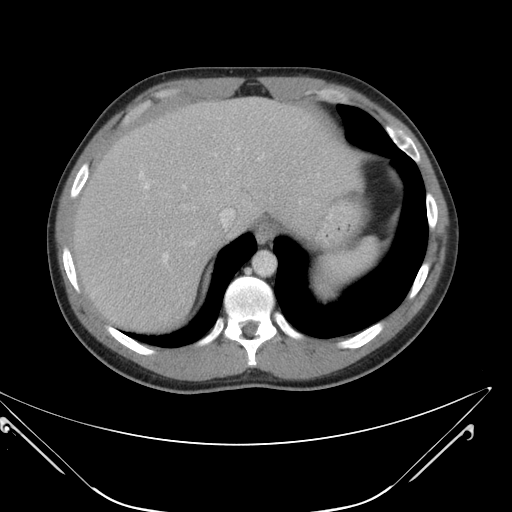 Abdomen | CT slice

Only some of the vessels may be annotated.
5 hepatic vessel regions are located at bbox=[219, 209, 233, 227]; bbox=[183, 185, 185, 187]; bbox=[163, 254, 167, 262]; bbox=[139, 171, 143, 177]; bbox=[145, 183, 148, 188].